Abdomen; Field of view 415x415 mm; CT image
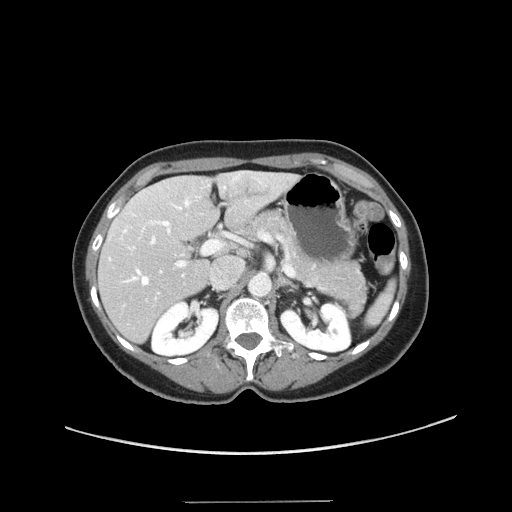 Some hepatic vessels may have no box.
Hepatic vessel: bounding box <bbox>185, 199, 189, 204</bbox>, <bbox>130, 246, 134, 249</bbox>, <bbox>151, 237, 154, 243</bbox>, <bbox>159, 221, 170, 231</bbox>, <bbox>160, 270, 161, 272</bbox>, <bbox>123, 229, 125, 232</bbox>, <bbox>177, 259, 184, 265</bbox>, <bbox>207, 184, 209, 185</bbox>, <bbox>122, 269, 147, 283</bbox>, <bbox>203, 241, 219, 252</bbox>, <bbox>176, 206, 182, 208</bbox>.